Slice 135/155
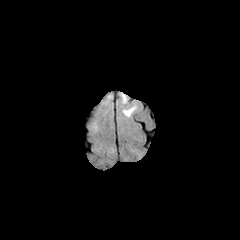
FLAIR magnetic resonance.
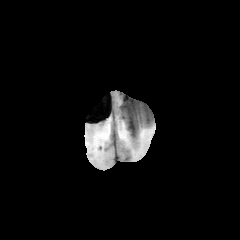
Same slice, T1-weighted magnetic resonance.
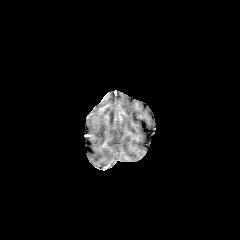
Post-contrast T1-weighted MR.
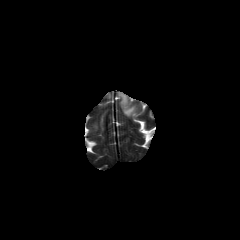
T2-weighted MR image.
edema: (x1=120, y1=93, x2=140, y2=117)